Heart, Magnetic resonance 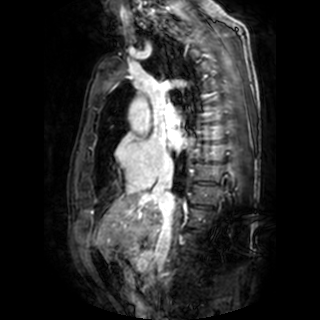
left atrium: box(169, 131, 188, 151)